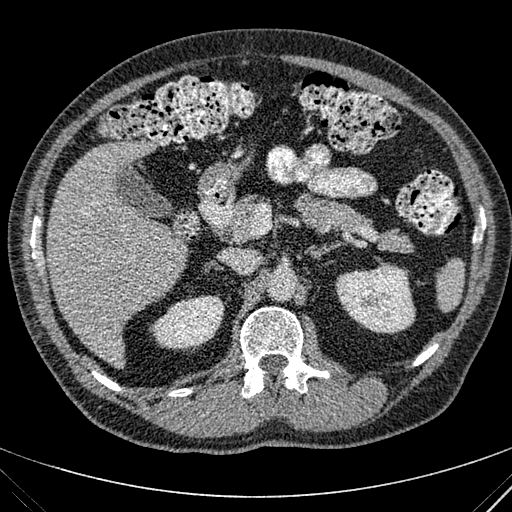

CT

The liver is bounded by x1=46 y1=141 x2=186 y2=366. 2 kidney regions are located at x1=336 y1=265 x2=414 y2=332, x1=153 y1=295 x2=223 y2=348.